CT slice | 512x512 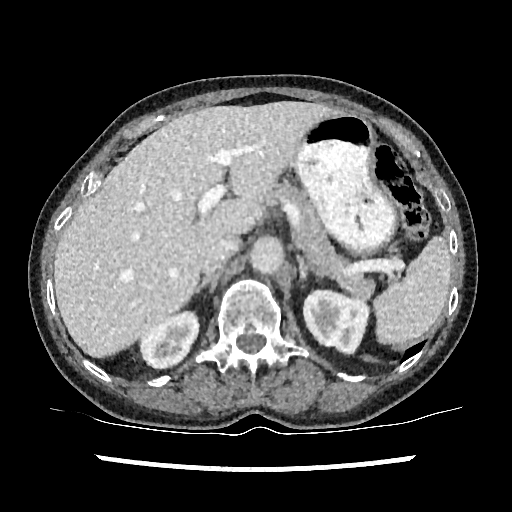 Kidney — bbox(304, 291, 368, 351); bbox(142, 313, 197, 371).
Liver — bbox(54, 102, 336, 355).